Brain
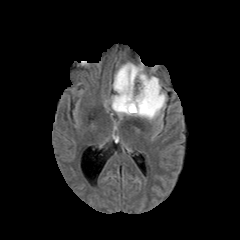
FLAIR MR image.
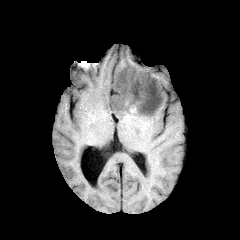
T1-weighted MR image of the same slice.
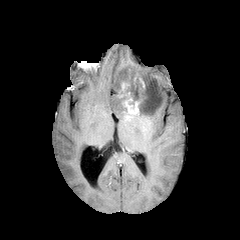
Post-contrast T1-weighted MRI of the same slice.
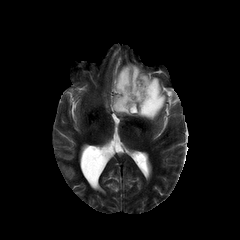
T2-weighted MR image of the same slice.
<segmentation>
  <enhancing_tumor>(left=122, top=98, right=139, bottom=114), (left=121, top=82, right=128, bottom=96)</enhancing_tumor>
  <edema>(left=108, top=62, right=168, bottom=121)</edema>
  <non-enhancing_tumor_core>(left=125, top=73, right=142, bottom=105), (left=144, top=84, right=157, bottom=108), (left=119, top=95, right=127, bottom=113)</non-enhancing_tumor_core>
</segmentation>